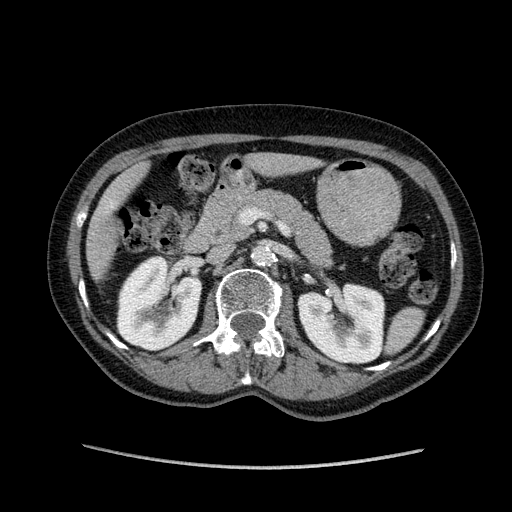

CT scan slice
2 kidney regions are located at region(118, 258, 200, 349); region(299, 285, 383, 362). 2 liver regions are located at region(247, 151, 312, 174); region(84, 177, 135, 271).